Image size 512x512, Slice index 33, Field of view 436x436 mm, CT scan slice

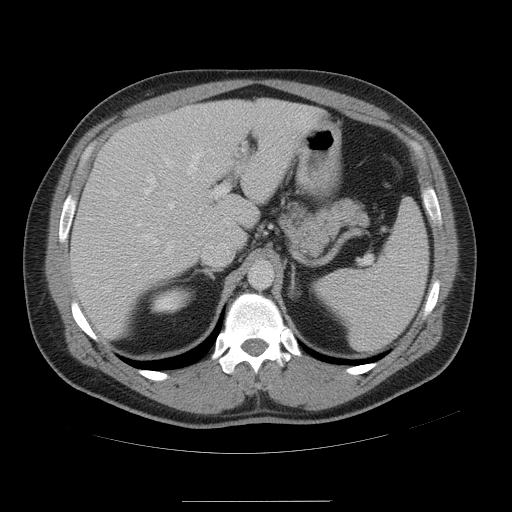
The spleen is bounded by bbox(315, 201, 427, 350).